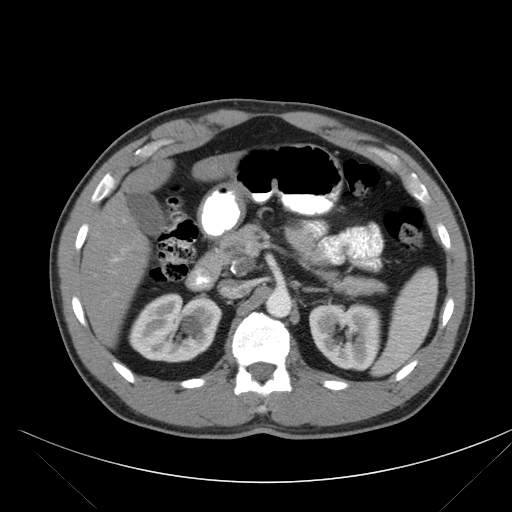

CT image.
<segmentation>
  <pancreatic_tumor>{"x1": 221, "y1": 246, "x2": 254, "y2": 273}</pancreatic_tumor>
  <pancreas>{"x1": 283, "y1": 227, "x2": 382, "y2": 295}, {"x1": 214, "y1": 222, "x2": 273, "y2": 274}</pancreas>
</segmentation>